FLAIR magnetic resonance.
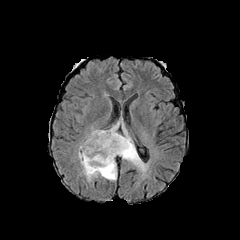
T1-weighted MRI.
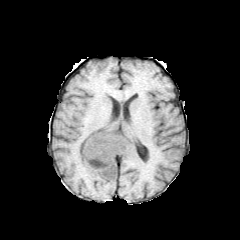
Post-contrast T1-weighted MR.
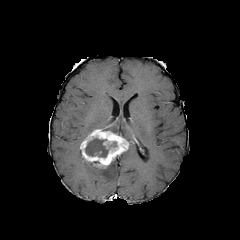
T2-weighted MRI.
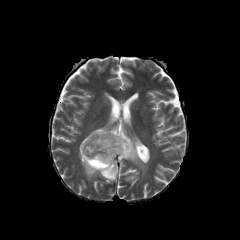
Head
<segmentation>
  <enhancing_tumor>80, 129, 131, 168</enhancing_tumor>
  <non-enhancing_tumor_core>86, 138, 107, 156</non-enhancing_tumor_core>
  <edema>100, 116, 147, 171; 78, 146, 117, 181</edema>
</segmentation>